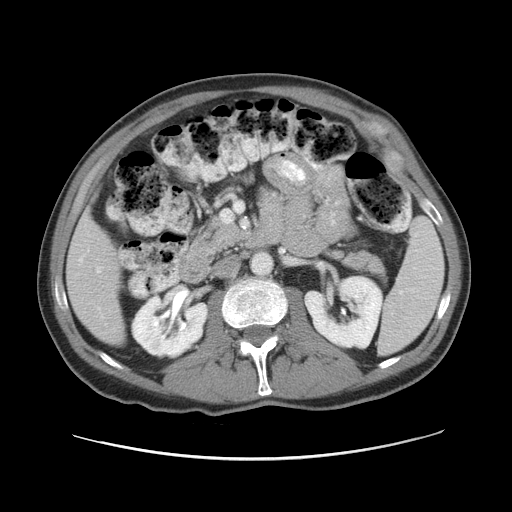

Liver, Computed tomography
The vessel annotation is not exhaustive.
Hepatic vessel — 97:267:100:272, 79:255:83:262.